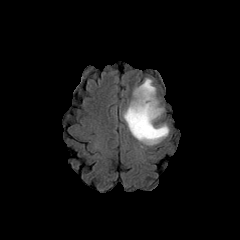
FLAIR MR.
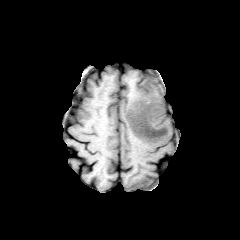
T1-weighted magnetic resonance.
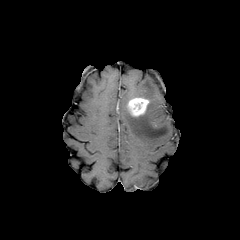
Post-contrast T1-weighted magnetic resonance.
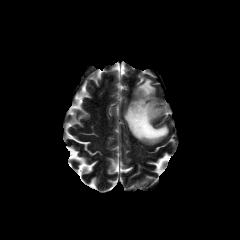
T2-weighted magnetic resonance.
Head
Annotated regions:
- enhancing tumor: [128, 97, 149, 116]
- edema: [123, 79, 169, 144]